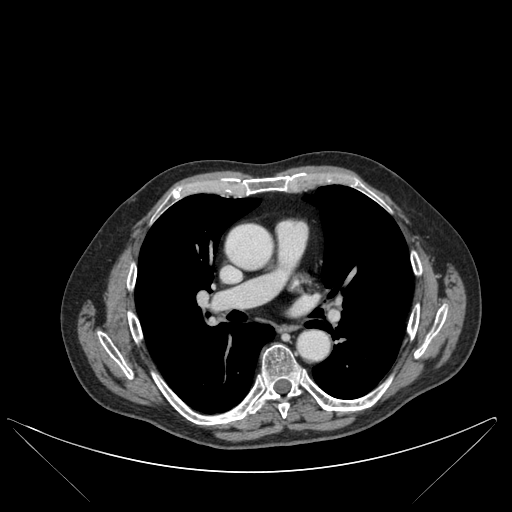

CT
lung:
  - x1=135, y1=194, x2=274, y2=413
  - x1=305, y1=185, x2=412, y2=399
bone:
  - x1=355, y1=180, x2=382, y2=204
  - x1=407, y1=304, x2=419, y2=338
  - x1=411, y1=251, x2=421, y2=274
  - x1=128, y1=312, x2=142, y2=341
  - x1=152, y1=345, x2=391, y2=424
  - x1=414, y1=306, x2=447, y2=357
  - x1=127, y1=263, x2=136, y2=288
  - x1=171, y1=190, x2=179, y2=198
  - x1=98, y1=332, x2=133, y2=378
  - x1=231, y1=175, x2=296, y2=194